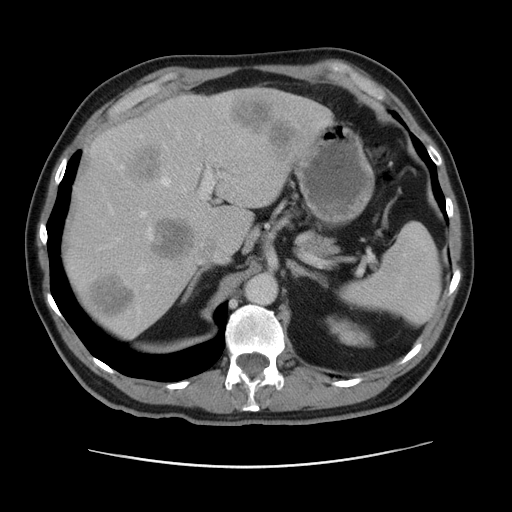
CT slice. Liver. 512x512 px. 5 liver lesion regions are located at <box>269,123,302,155</box>, <box>135,148,164,181</box>, <box>150,220,192,261</box>, <box>232,97,274,132</box>, <box>88,274,132,316</box>. The kidney appears at <box>326,317,372,346</box>. The liver is located at <box>64,88,328,335</box>.